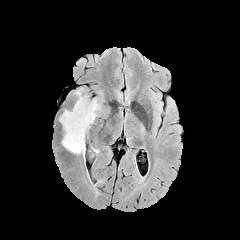
FLAIR MRI.
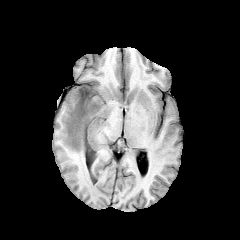
T1-weighted magnetic resonance.
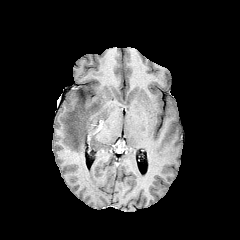
Same slice, post-contrast T1-weighted MR image.
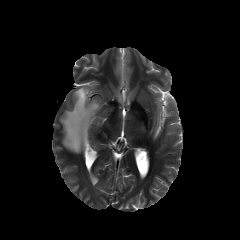
Same slice, T2-weighted MR.
<segmentation>
  <edema>[59,87,103,159]</edema>
  <non-enhancing_tumor_core>[78,89,86,107]</non-enhancing_tumor_core>
</segmentation>